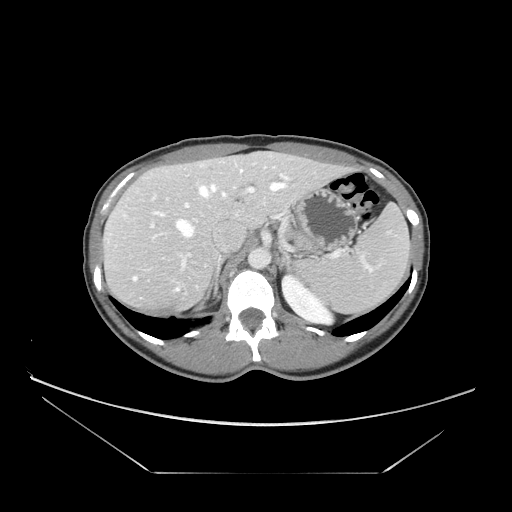

CT scan slice | 512x512 px
Pancreas — x1=280 y1=226 x2=310 y2=247.